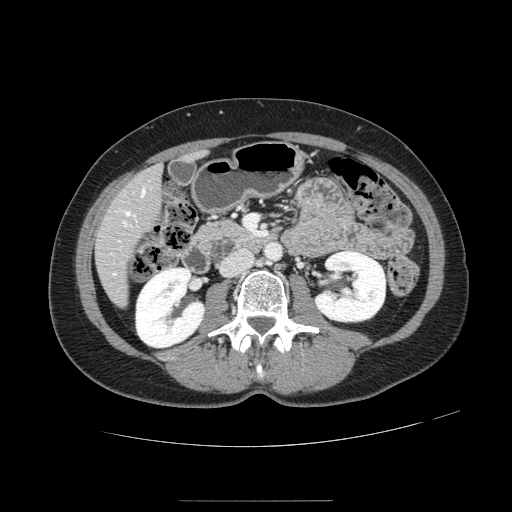
CT | Image size 512x512
pancreas:
  - bbox(191, 219, 264, 268)
pancreatic_tumor:
  - bbox(211, 236, 234, 259)